CT. Liver. 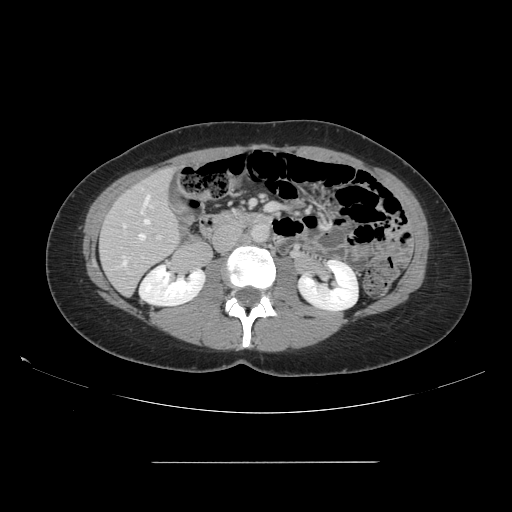 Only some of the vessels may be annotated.
7 hepatic vessel regions are located at box(122, 224, 126, 227); box(157, 236, 160, 238); box(145, 194, 152, 208); box(140, 209, 143, 213); box(144, 219, 149, 224); box(139, 234, 145, 239); box(119, 256, 127, 266).